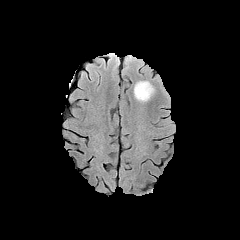
FLAIR MR.
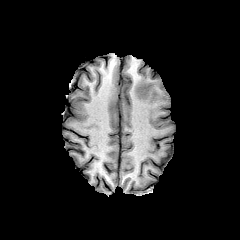
T1-weighted MR image.
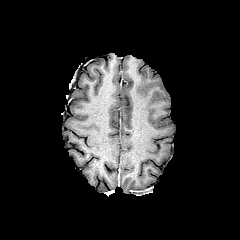
Post-contrast T1-weighted MR image.
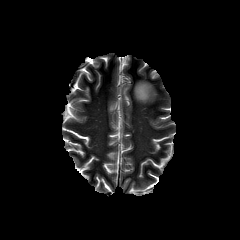
Same slice, T2-weighted MRI.
{
  "edema": [
    "x1=134, y1=81, x2=154, y2=102"
  ]
}